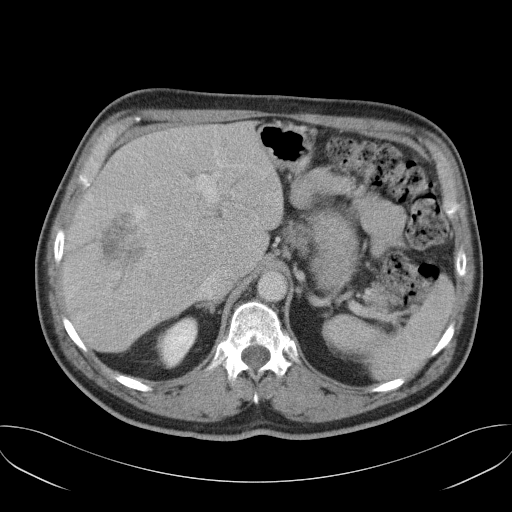
CT slice, Liver
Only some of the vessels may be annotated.
The liver tumor lies within (101,215,145,270). 2 hepatic vessel regions are bounded by (197,172,219,201), (135,208,144,218).